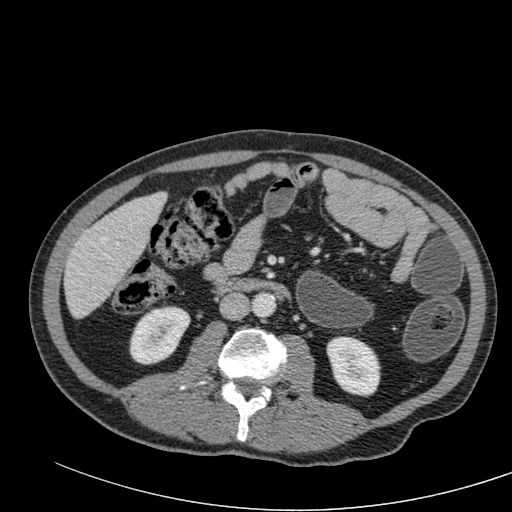 Abdomen, CT slice
{"kidney": ["region(327, 337, 379, 394)", "region(130, 307, 189, 363)"], "liver": ["region(64, 193, 164, 317)"]}